Abdomen, CT 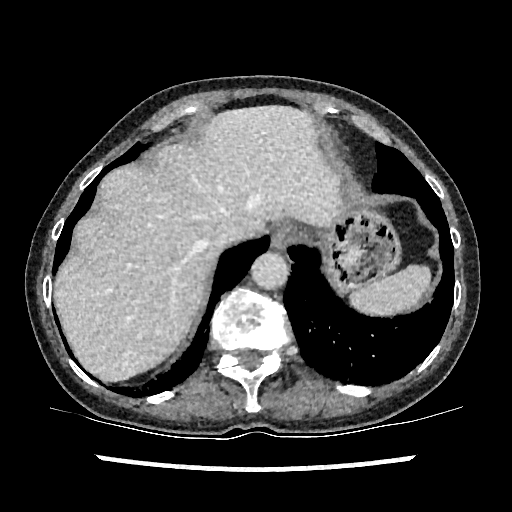

The liver is at {"x1": 55, "y1": 107, "x2": 340, "y2": 379}.